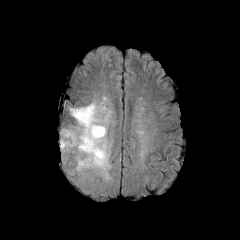
FLAIR MR image.
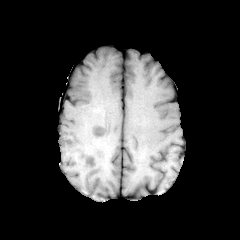
T1-weighted MR image.
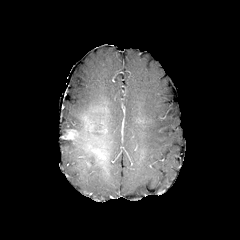
Post-contrast T1-weighted MR image.
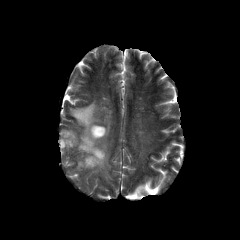
T2-weighted MR image.
Image size 240x240
edema:
  - [60,93,112,180]
non-enhancing_tumor_core:
  - [86,144,107,165]
  - [61,130,79,145]
  - [82,116,107,135]